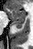 MR image, Hippocampus
The anterior hippocampus is at (x1=5, y1=8, x2=25, y2=21). The posterior hippocampus is at (x1=12, y1=22, x2=24, y2=28).